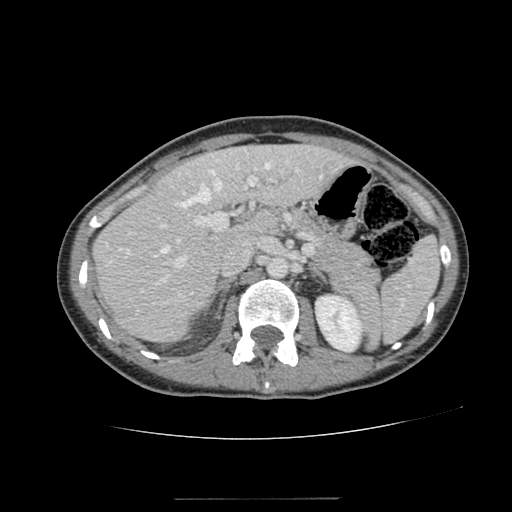 CT slice

Kidney at (315,296,362,351).
Liver at (94,144,351,342).